Slice index 385, Abdomen, Image size 512x512, CT scan slice 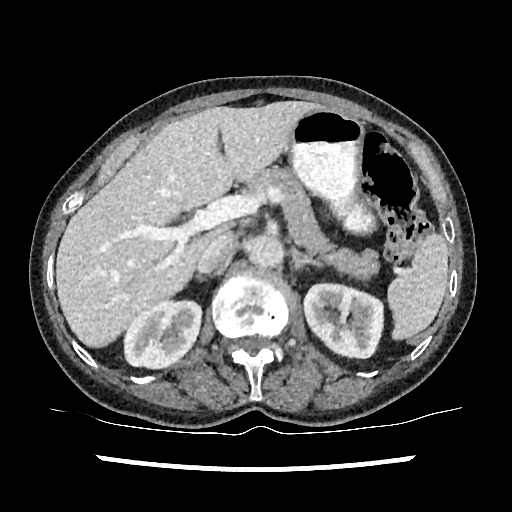

liver:
  - {"x1": 57, "y1": 101, "x2": 321, "y2": 345}
kidney:
  - {"x1": 304, "y1": 284, "x2": 382, "y2": 358}
  - {"x1": 125, "y1": 302, "x2": 200, "y2": 370}